FLAIR MR.
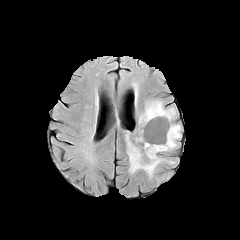
T1-weighted MRI.
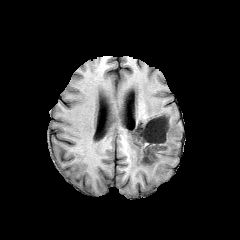
Post-contrast T1-weighted MR.
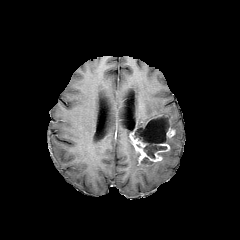
T2-weighted MRI.
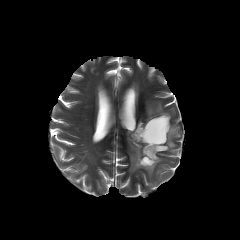
Head.
non-enhancing_tumor_core:
  - left=138, top=157, right=156, bottom=165
  - left=130, top=118, right=169, bottom=158
edema:
  - left=127, top=137, right=164, bottom=176
  - left=165, top=124, right=180, bottom=151
  - left=138, top=100, right=175, bottom=127
enhancing_tumor:
  - left=167, top=128, right=174, bottom=137
  - left=130, top=134, right=161, bottom=162